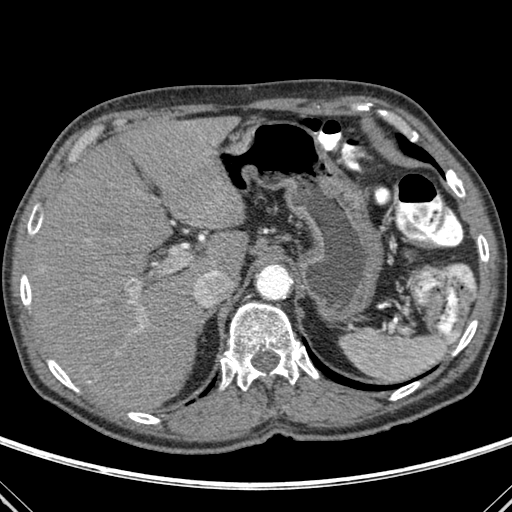

Image size 512x512, CT image

Segmented structures:
* lung: <bbox>201, 379, 214, 395</bbox>, <bbox>396, 134, 444, 176</bbox>, <bbox>303, 338, 402, 390</bbox>
* liver: <bbox>27, 116, 244, 412</bbox>, <bbox>206, 231, 247, 282</bbox>
* bone: <bbox>446, 170, 464, 197</bbox>, <bbox>48, 360, 78, 391</bbox>, <bbox>27, 207, 42, 234</bbox>, <bbox>390, 381, 420, 400</bbox>, <bbox>411, 132, 418, 141</bbox>, <bbox>128, 412, 159, 424</bbox>, <bbox>478, 235, 488, 261</bbox>, <bbox>220, 303, 318, 390</bbox>, <bbox>20, 275, 31, 305</bbox>, <bbox>453, 320, 477, 355</bbox>